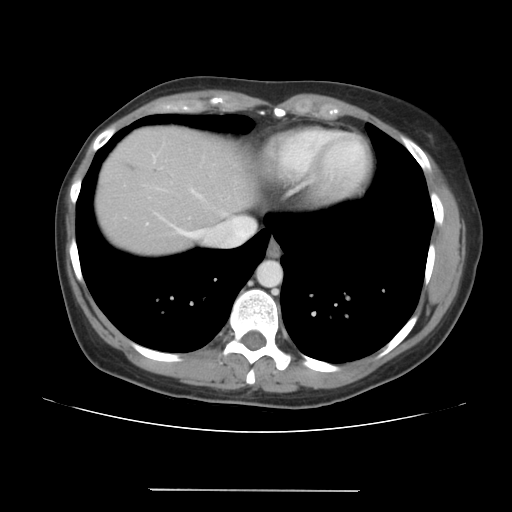
Liver. CT slice. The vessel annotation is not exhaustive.
<segmentation>
  <hepatic_vessel>[172,211,255,244], [153,154,156,162], [195,193,204,201]</hepatic_vessel>
</segmentation>